MRI | Cardiac
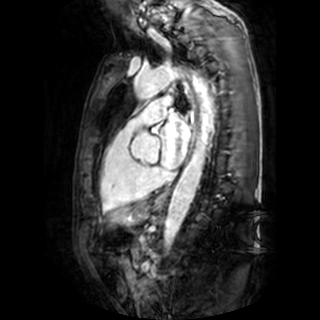
Left atrium at (161,114,189,168).